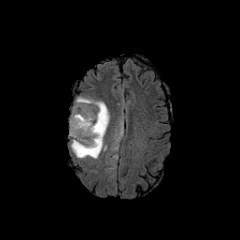
FLAIR MR.
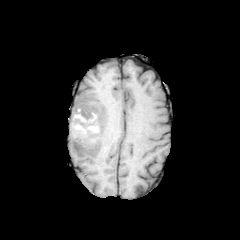
Same slice, T1-weighted MR image.
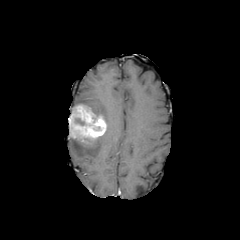
Same slice, post-contrast T1-weighted MR image.
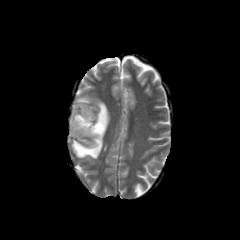
Same slice, T2-weighted MR.
edema:
  - [71,132,106,159]
  - [76,97,110,128]
enhancing_tumor:
  - [69,104,106,143]